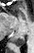

34x53, MR image
The posterior hippocampus is bounded by 13:36:24:46.